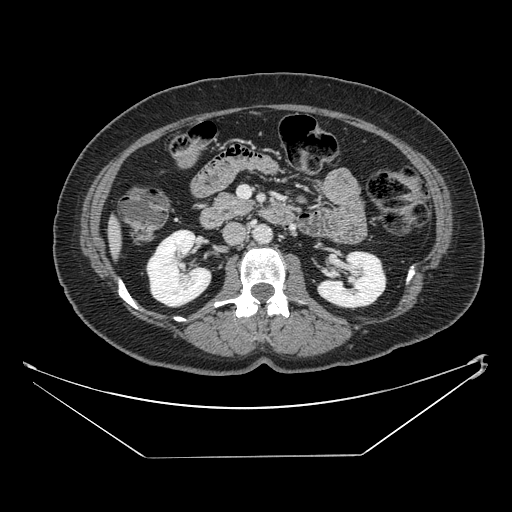 CT slice.
Pancreas: bounding box 211,191,255,223.